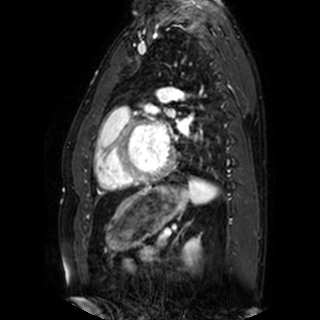

MRI. Image size 320x320. Cardiac.
left_atrium:
  - bbox(166, 109, 174, 117)
  - bbox(176, 122, 188, 134)